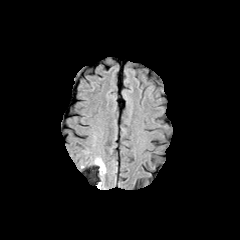
FLAIR magnetic resonance.
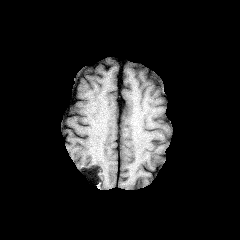
T1-weighted MR image.
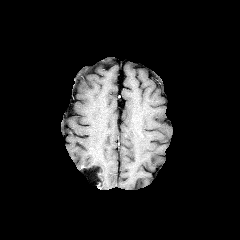
Same slice, post-contrast T1-weighted magnetic resonance.
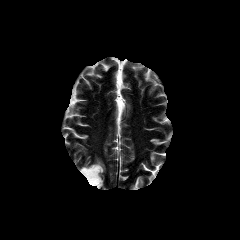
Same slice, T2-weighted MR.
240x240 | Head
The edema is at (x1=92, y1=156, x2=106, y2=188).